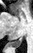

MRI | 33x53 px
<segmentation>
  <posterior_hippocampus>10:35:22:47</posterior_hippocampus>
</segmentation>